FLAIR MRI.
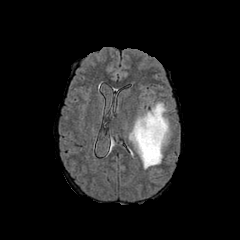
T1-weighted magnetic resonance.
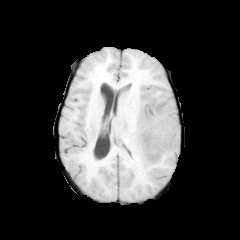
Post-contrast T1-weighted magnetic resonance.
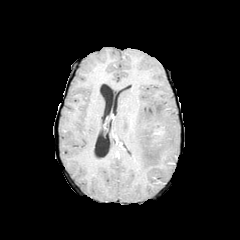
T2-weighted MRI.
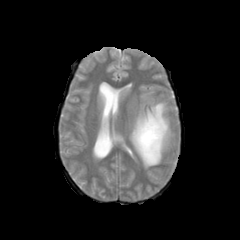
The non-enhancing tumor core is bounded by x1=138, y1=121, x2=163, y2=150. The edema lies within x1=129, y1=100, x2=173, y2=168. The enhancing tumor appears at x1=153, y1=126, x2=163, y2=140.